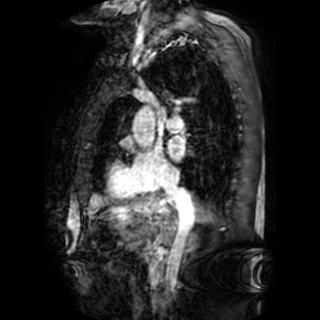 Heart. MRI.
Annotated regions:
* left atrium: (x1=168, y1=136, x2=184, y2=159)